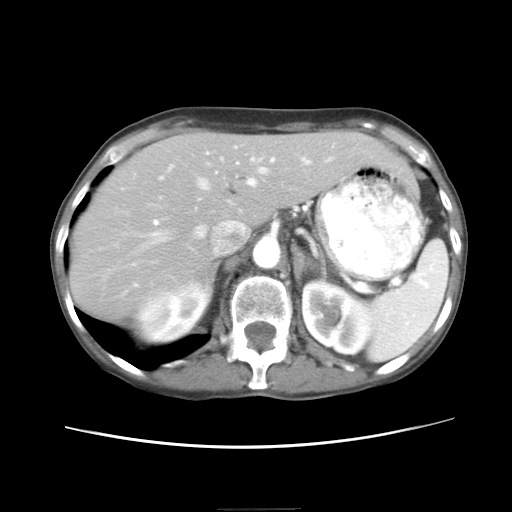
CT image
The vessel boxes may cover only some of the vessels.
The liver tumor is bounded by [x1=360, y1=139, x2=370, y2=146]. 7 hepatic vessel regions are bounded by [x1=199, y1=179, x2=207, y2=188], [x1=259, y1=167, x2=265, y2=172], [x1=247, y1=178, x2=254, y2=185], [x1=251, y1=157, x2=253, y2=160], [x1=153, y1=220, x2=157, y2=223], [x1=270, y1=157, x2=273, y2=161], [x1=196, y1=226, x2=203, y2=235].